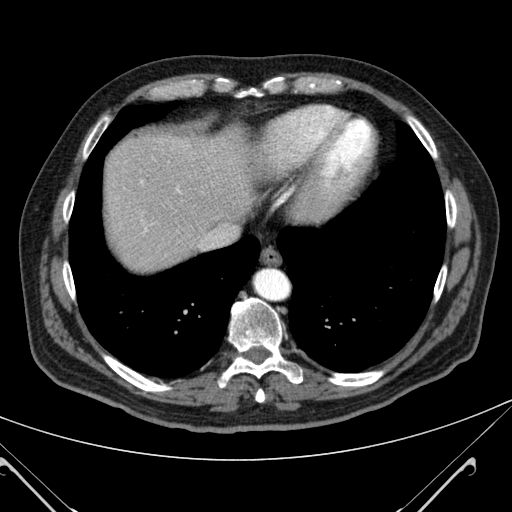 CT slice.
<segmentation>
  <liver>x1=102, y1=130, x2=263, y2=273</liver>
</segmentation>